Brain | Field of view 240x240 mm | 240x240
FLAIR magnetic resonance.
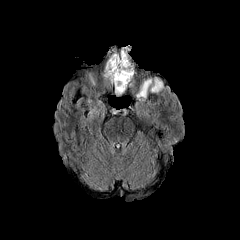
T1-weighted MRI.
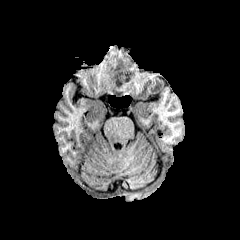
Post-contrast T1-weighted MR.
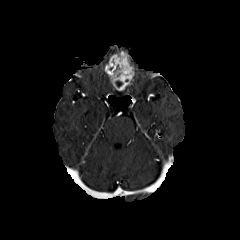
T2-weighted MR.
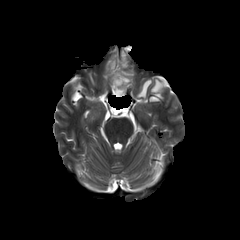
Edema — l=136, t=79, r=152, b=97; l=150, t=78, r=163, b=92.
Enhancing tumor — l=103, t=49, r=134, b=91.